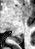

MRI. Posterior hippocampus — 10,35,22,42.